Slice index 50 | CT
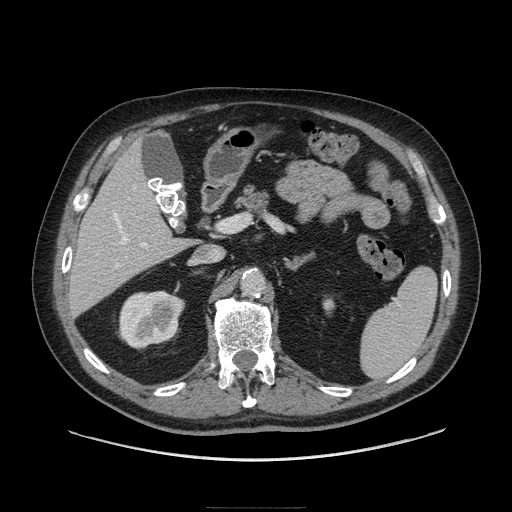

The pancreas is bounded by rect(235, 183, 271, 220). The pancreatic tumor is at rect(251, 198, 266, 211).